Slice index 97, 240x240
FLAIR MR image.
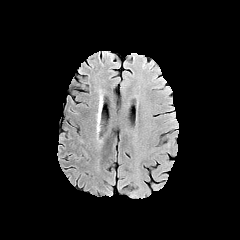
T1-weighted magnetic resonance.
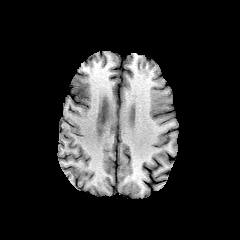
Post-contrast T1-weighted MR image.
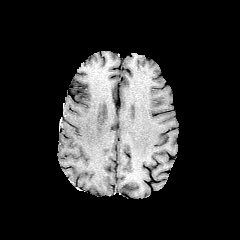
T2-weighted MR image.
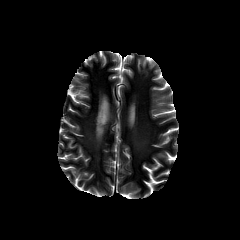
The edema is bounded by x1=98, y1=101, x2=102, y2=122.